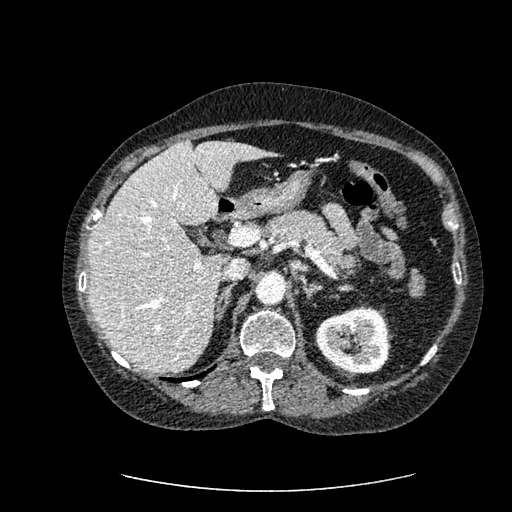
CT slice

liver: (89, 140, 276, 373) | kidney: (317, 308, 388, 372)